CT; Liver; 512x512 px 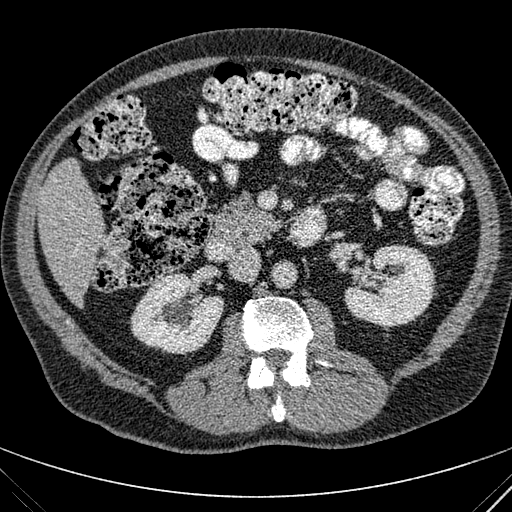

* kidney: l=131, t=271, r=223, b=353; l=355, t=251, r=362, b=259; l=345, t=246, r=433, b=326
* liver: l=37, t=160, r=103, b=307